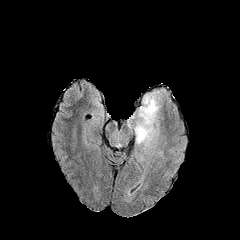
FLAIR magnetic resonance.
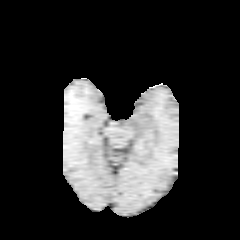
T1-weighted MR.
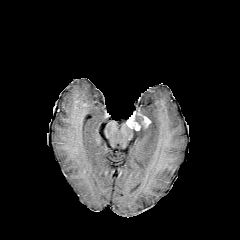
Same slice, post-contrast T1-weighted MRI.
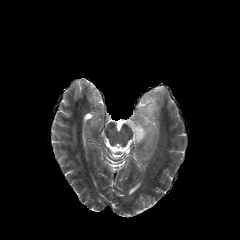
T2-weighted MR.
Image size 240x240; Head
Edema — region(134, 88, 167, 161).
Enhancing tumor — region(126, 107, 151, 131).